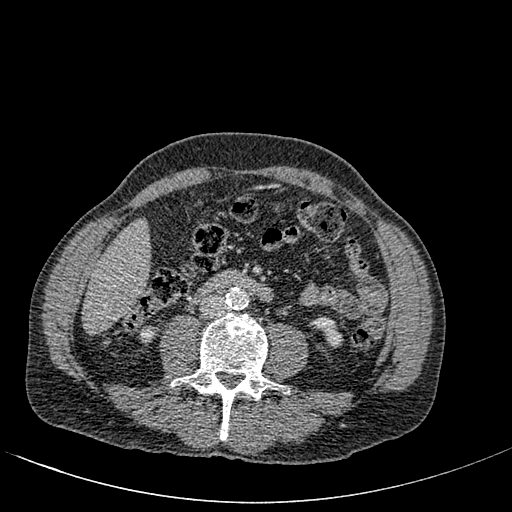

CT
liver:
  - rect(84, 221, 149, 330)
kidney:
  - rect(312, 317, 341, 346)